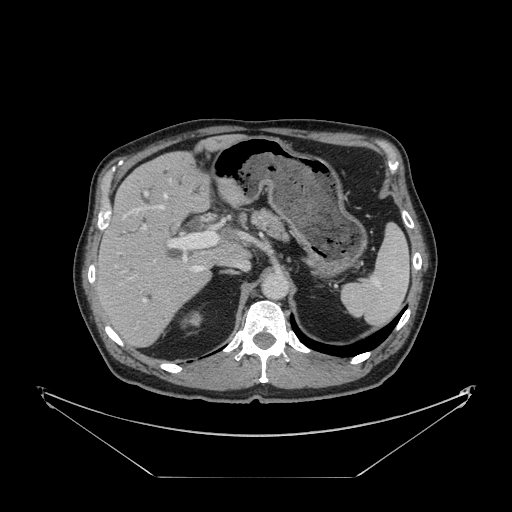

CT image; Abdomen

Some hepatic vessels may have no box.
hepatic vessel: 183,258,185,261; 169,179,170,181; 192,266,202,271; 131,209,138,213; 142,225,145,228; 144,192,147,194; 163,194,166,197; 115,265,116,266; 157,205,163,209; 143,299,145,301; 168,231,217,249; 123,216,125,218